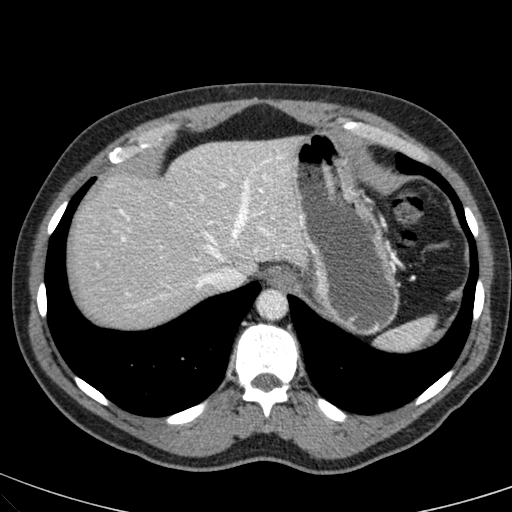
CT, 512x512 px

liver:
  - (72, 138, 308, 328)